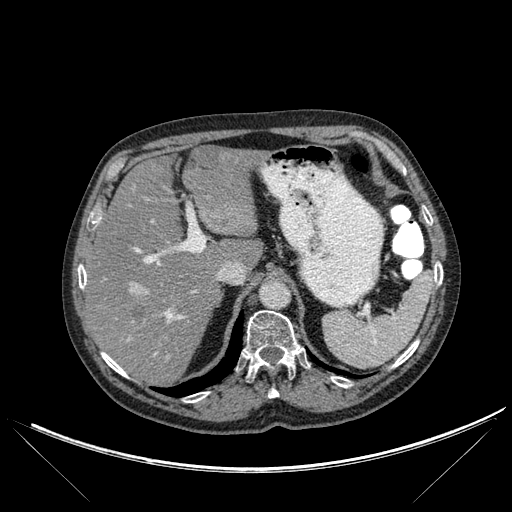

CT; Liver
2 liver regions are bounded by <bbox>182, 146, 264, 235</bbox>, <bbox>86, 157, 262, 386</bbox>. 9 bone regions appear at <bbox>434, 262, 442, 284</bbox>, <bbox>242, 310, 303, 374</bbox>, <bbox>331, 376, 351, 387</bbox>, <bbox>101, 352, 127, 376</bbox>, <bbox>393, 340, 418, 367</bbox>, <bbox>268, 388, 278, 397</bbox>, <bbox>183, 392, 208, 402</bbox>, <bbox>422, 206, 432, 224</bbox>, <bbox>78, 265, 86, 288</bbox>. 2 lung regions are located at <bbox>311, 355, 355, 376</bbox>, <bbox>155, 312, 243, 396</bbox>. 2 focal liver lesion regions appear at <bbox>194, 145, 218, 164</bbox>, <bbox>133, 304, 144, 321</bbox>.